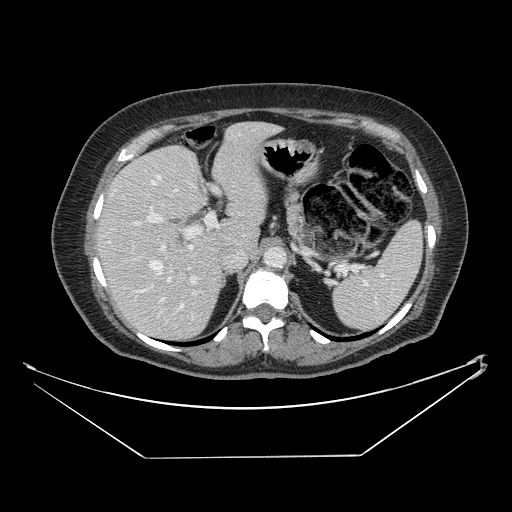

Image size 512x512 | Abdomen | CT image
The pancreas is located at bbox(281, 183, 310, 245).